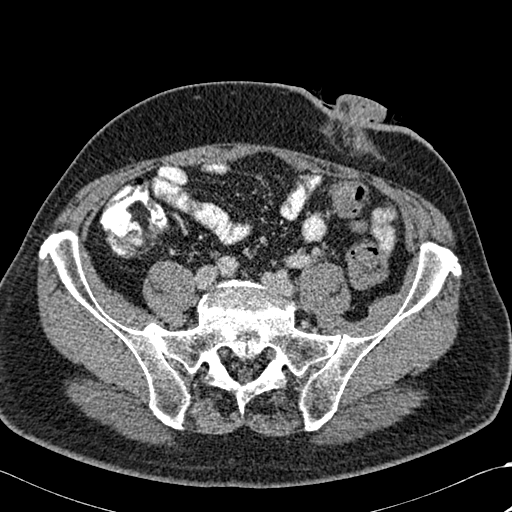
CT
{
  "bone": [
    "[40, 231, 460, 430]"
  ]
}